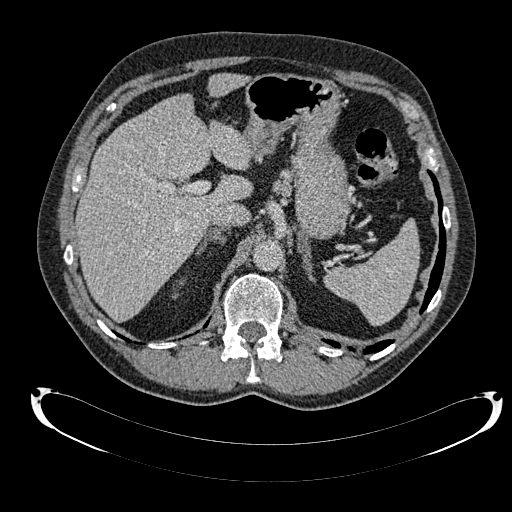

Abdomen; Computed tomography

* liver: box=[77, 95, 250, 320]; box=[209, 74, 247, 96]